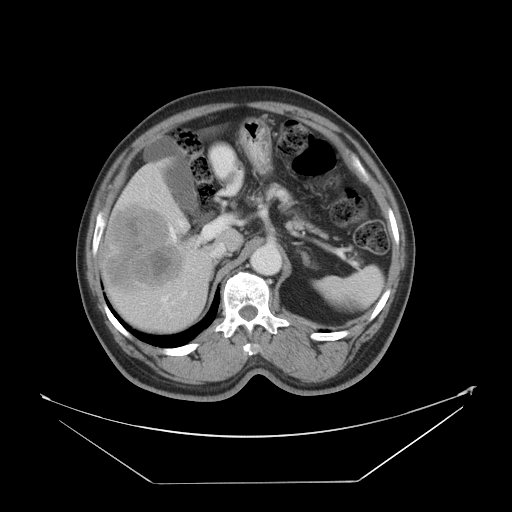
Liver | Computed tomography | 512x512 px
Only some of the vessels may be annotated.
The liver tumor is bounded by [x1=106, y1=208, x2=181, y2=287]. 8 hepatic vessel regions are located at [x1=171, y1=302, x2=174, y2=304], [x1=170, y1=228, x2=175, y2=241], [x1=185, y1=266, x2=188, y2=269], [x1=177, y1=219, x2=185, y2=226], [x1=202, y1=225, x2=218, y2=237], [x1=183, y1=291, x2=186, y2=296], [x1=161, y1=294, x2=168, y2=303], [x1=167, y1=309, x2=169, y2=312].